FLAIR magnetic resonance.
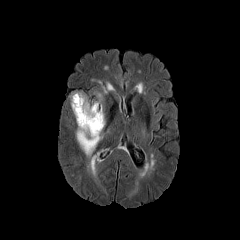
T1-weighted magnetic resonance.
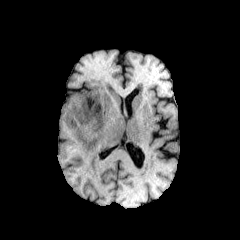
Post-contrast T1-weighted MRI.
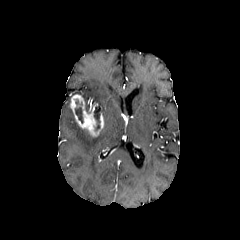
T2-weighted magnetic resonance.
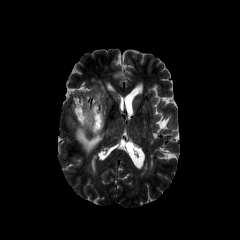
Brain
The edema appears at (76, 125, 102, 154). The enhancing tumor lies within (70, 95, 103, 137). 2 non-enhancing tumor core regions are bounded by (75, 107, 83, 123), (93, 105, 100, 132).